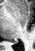

MR
<segmentation>
  <posterior_hippocampus>14, 41, 16, 42</posterior_hippocampus>
</segmentation>